Image width 240 mm
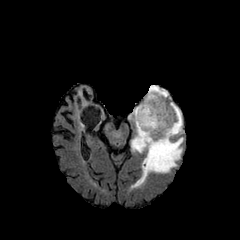
FLAIR magnetic resonance.
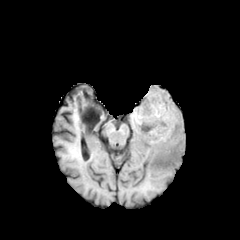
T1-weighted MR image.
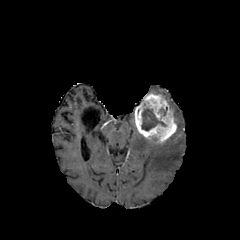
Post-contrast T1-weighted magnetic resonance of the same slice.
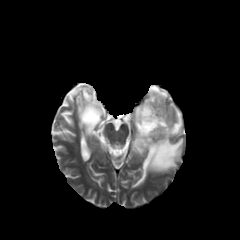
T2-weighted MRI of the same slice.
{"edema": ["131,85,184,188"], "non-enhancing_tumor_core": ["158,107,168,115", "141,109,165,130"], "enhancing_tumor": ["134,92,176,143"]}